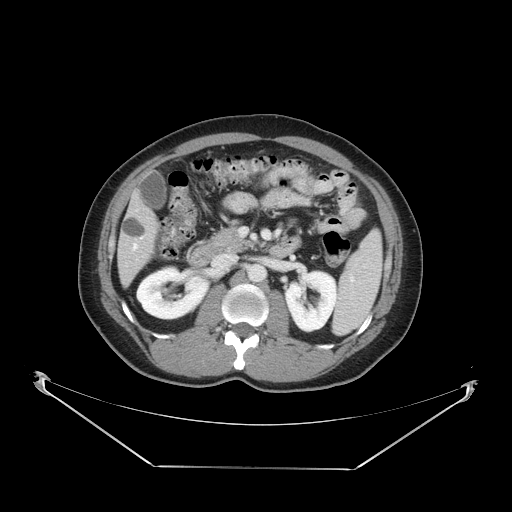
CT slice. Abdomen.

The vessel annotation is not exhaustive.
Hepatic vessel = (x1=133, y1=245, x2=136, y2=249).